CT scan slice. Slice 554/654. 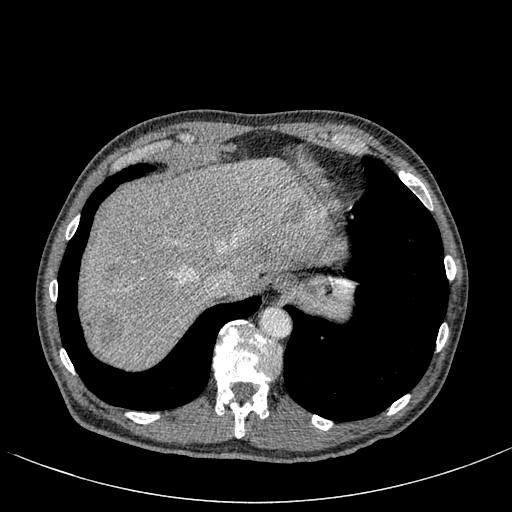

focal_liver_lesion:
  - [284,200,310,223]
  - [256,249,268,259]
  - [83,305,125,348]
  - [103,267,118,282]
liver:
  - [83,157,346,368]